Field of view 344x344 mm. Slice 477 of 836. CT. Liver. 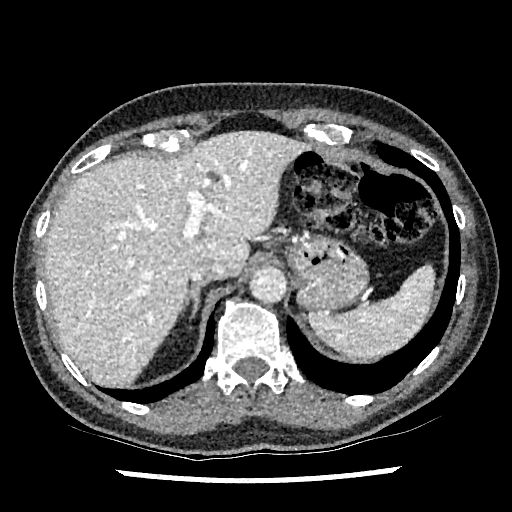 Liver — [44, 131, 307, 385].
Focal liver lesion — [207, 172, 219, 181].